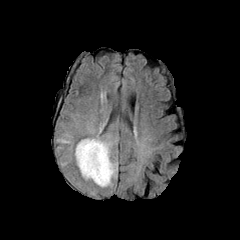
FLAIR MR image.
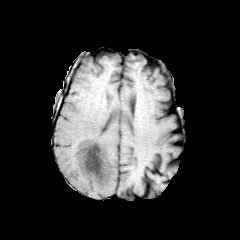
T1-weighted MRI.
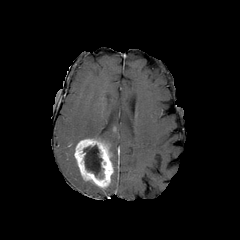
Post-contrast T1-weighted MR image.
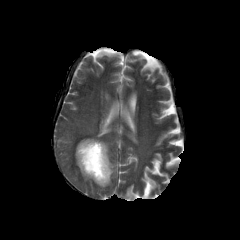
T2-weighted MRI.
Brain
The enhancing tumor appears at [74,139,113,187]. The non-enhancing tumor core is located at [83,145,104,178]. The edema appears at [56,106,119,195].